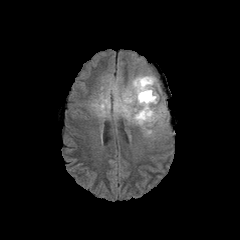
FLAIR MR.
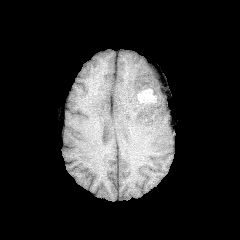
T1-weighted MR image.
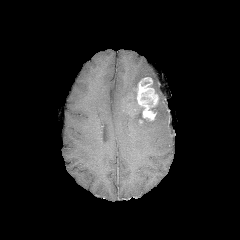
Same slice, post-contrast T1-weighted MRI.
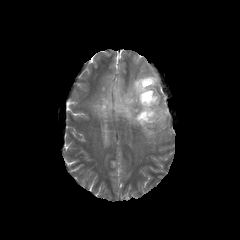
T2-weighted magnetic resonance of the same slice.
Brain
The edema appears at (90, 73, 169, 138). The non-enhancing tumor core lies within (152, 103, 159, 120). The enhancing tumor is located at (136, 77, 158, 120).